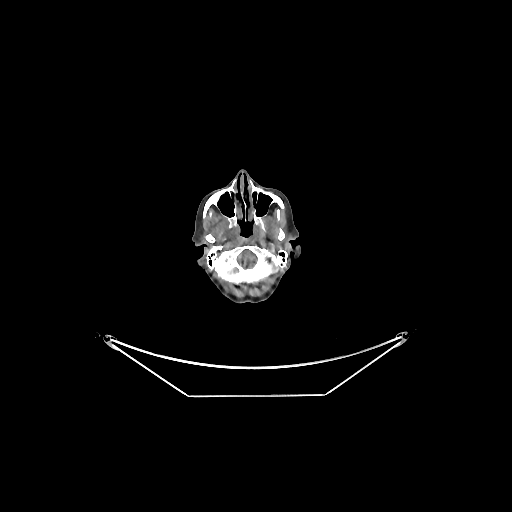
Computed tomography

brain: (left=240, top=250, right=257, bottom=268)